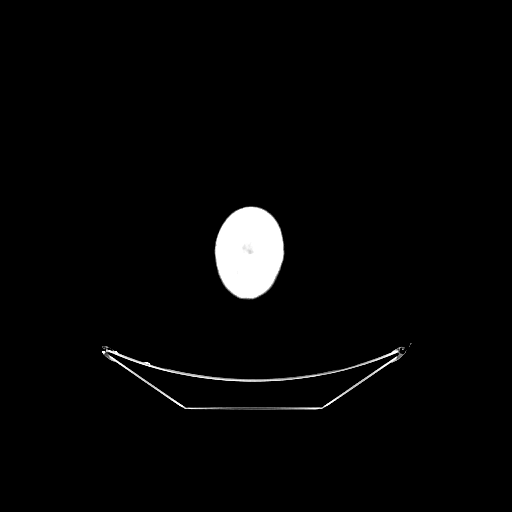 CT slice

• bone: rect(215, 207, 283, 298)